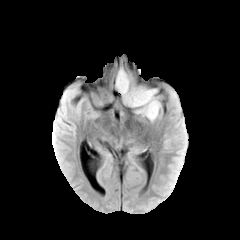
FLAIR MR.
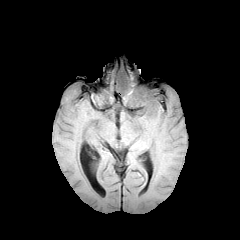
T1-weighted MR.
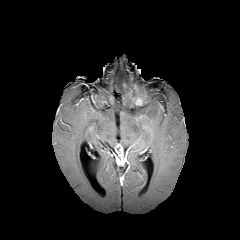
Post-contrast T1-weighted magnetic resonance.
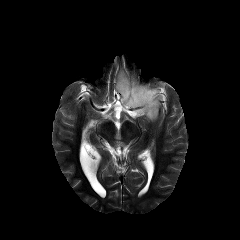
Same slice, T2-weighted MRI.
Brain
The non-enhancing tumor core is bounded by [121, 81, 153, 113]. The enhancing tumor is located at [130, 86, 147, 105]. 2 edema regions appear at [137, 88, 161, 120], [116, 70, 132, 94].